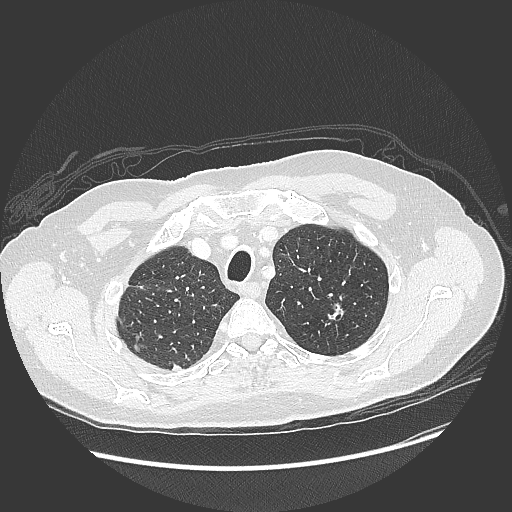 Computed tomography. Thorax.
2 lung tumor regions appear at (x1=115, y1=316, x2=123, y2=326), (x1=129, y1=284, x2=149, y2=290).